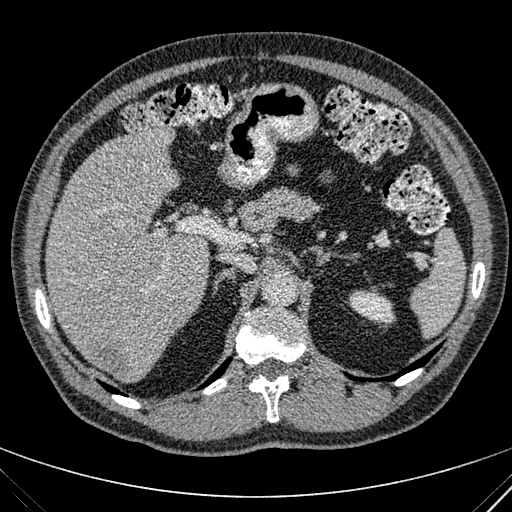 CT slice, Liver
* liver: <box>46,124,207,381</box>
* liver lesion: <box>83,332,130,376</box>
* kidney: <box>349,291,394,322</box>